Brain
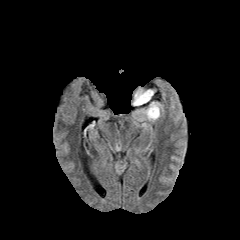
FLAIR MRI.
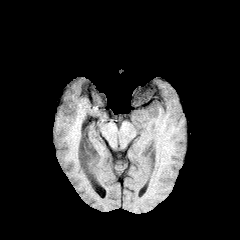
T1-weighted MR.
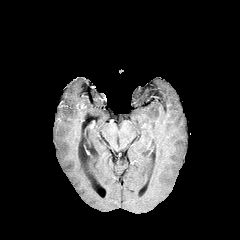
Post-contrast T1-weighted MR image.
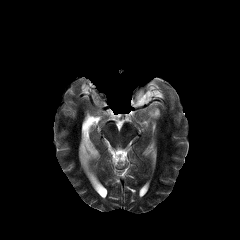
Same slice, T2-weighted MR.
edema:
  - [x1=132, y1=88, x2=161, y2=125]